FLAIR MR image.
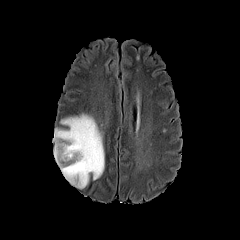
T1-weighted MRI.
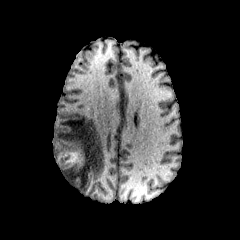
Post-contrast T1-weighted MRI.
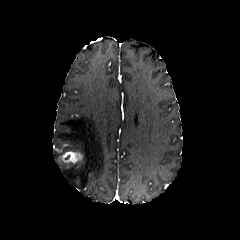
T2-weighted MRI.
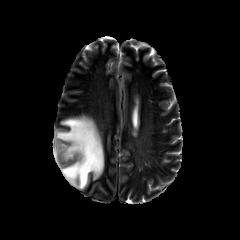
Head
Non-enhancing tumor core: bounding box [54, 149, 71, 170].
Edema: bounding box [52, 114, 104, 189].
Enhancing tumor: bounding box [61, 150, 83, 165].